Brain
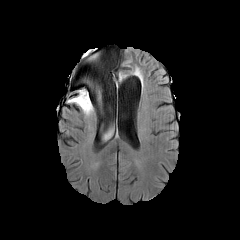
FLAIR MR image.
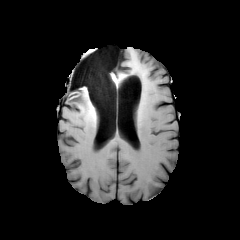
T1-weighted MRI.
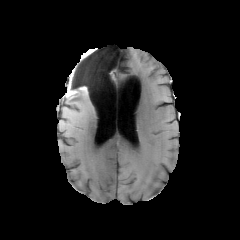
Post-contrast T1-weighted MRI of the same slice.
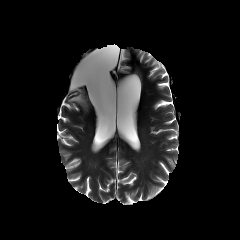
T2-weighted MR.
Edema: bounding box {"x1": 67, "y1": 89, "x2": 101, "y2": 117}.